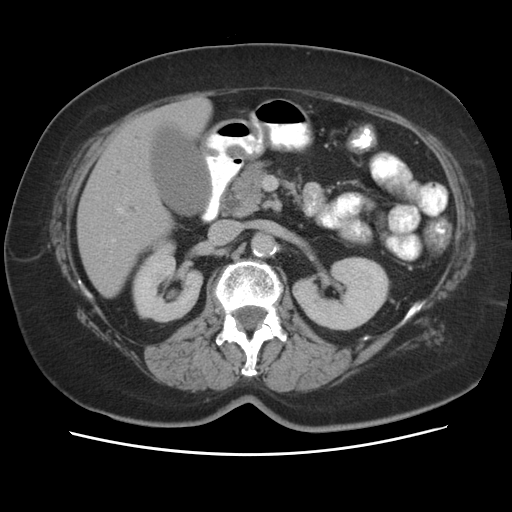 CT scan slice
Pancreas = x1=233, y1=159, x2=268, y2=213.